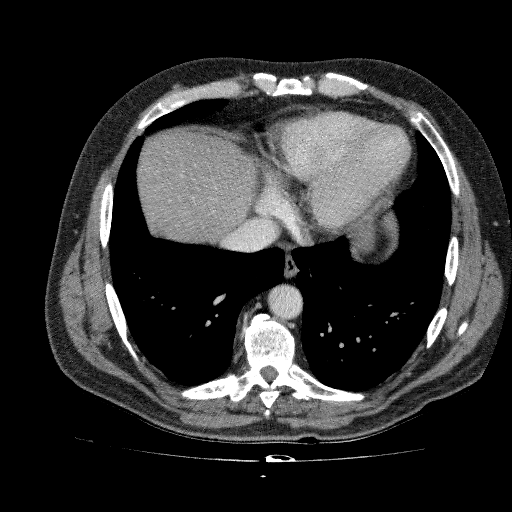

Abdomen; CT scan slice
Liver at <bbox>137, 129, 258, 242</bbox>.